Magnetic resonance 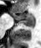
Annotated regions:
- posterior hippocampus: x1=14 y1=17 x2=34 y2=27
- anterior hippocampus: x1=25 y1=13 x2=33 y2=16, x1=12 y1=12 x2=22 y2=16